CT slice 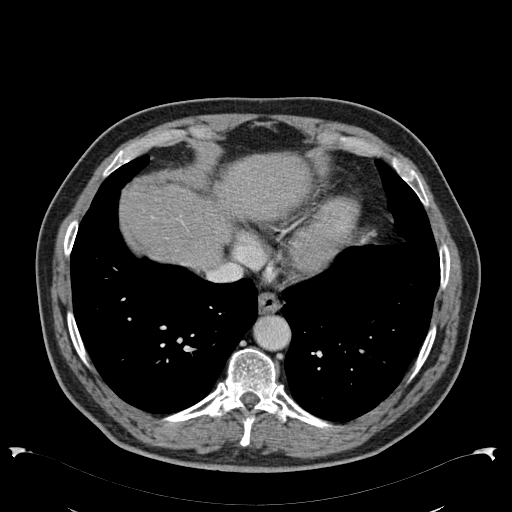
The liver appears at bbox=[120, 153, 308, 269].